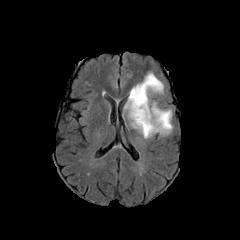
FLAIR MR.
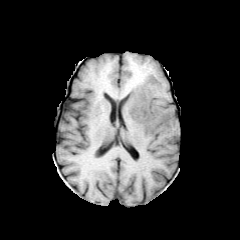
Same slice, T1-weighted MR image.
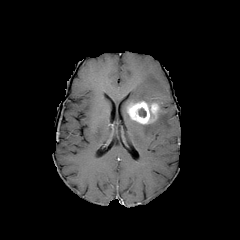
Post-contrast T1-weighted magnetic resonance.
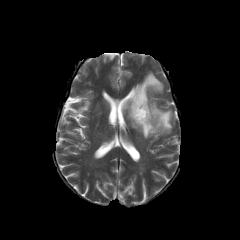
T2-weighted MR of the same slice.
Image size 240x240
2 edema regions are bounded by <bbox>130, 109, 172, 138</bbox>, <bbox>128, 73, 163, 102</bbox>. The non-enhancing tumor core is at <bbox>138, 109, 146, 117</bbox>. The enhancing tumor appears at <bbox>124, 100, 160, 124</bbox>.